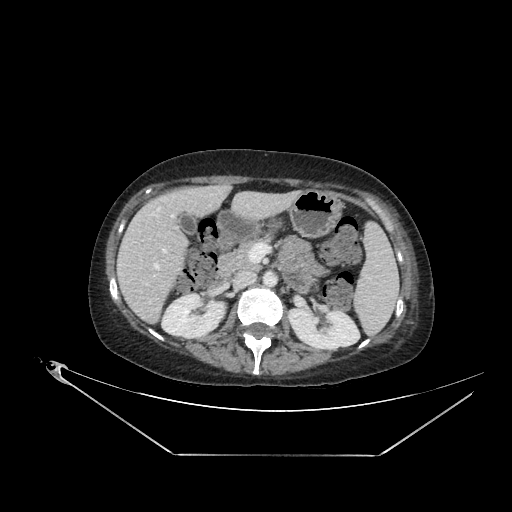
Image size 512x512. Abdomen. CT slice.
liver:
  - (116,185,228,325)
kidney:
  - (288,307,359,348)
  - (162,294,223,338)